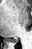

Medial temporal lobe. MR.

Posterior hippocampus: bounding box [9,38,17,42].